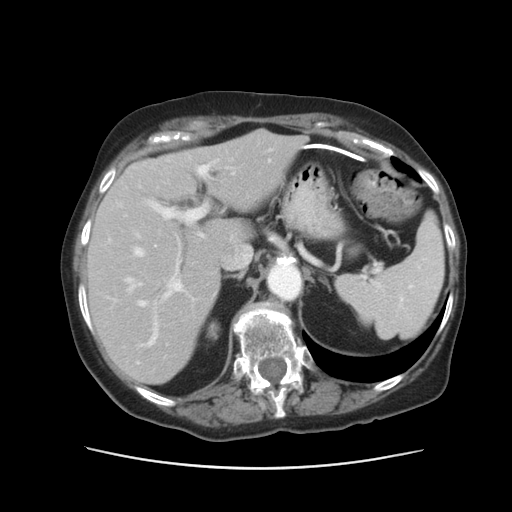

512x512 px, CT scan slice, Liver

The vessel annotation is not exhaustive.
partial: true
hepatic_vessel:
  # 15 of 17 shown
  - (x1=196, y1=161, x2=216, y2=175)
  - (x1=138, y1=302, x2=145, y2=306)
  - (x1=175, y1=234, x2=178, y2=240)
  - (x1=117, y1=202, x2=120, y2=207)
  - (x1=194, y1=232, x2=206, y2=238)
  - (x1=107, y1=240, x2=110, y2=243)
  - (x1=138, y1=321, x2=157, y2=347)
  - (x1=125, y1=278, x2=140, y2=292)
  - (x1=134, y1=167, x2=135, y2=169)
  - (x1=106, y1=296, x2=115, y2=302)
  - (x1=176, y1=261, x2=179, y2=265)
  - (x1=162, y1=278, x2=194, y2=302)
  - (x1=133, y1=248, x2=143, y2=256)
  - (x1=147, y1=201, x2=207, y2=225)
  - (x1=133, y1=232, x2=139, y2=238)